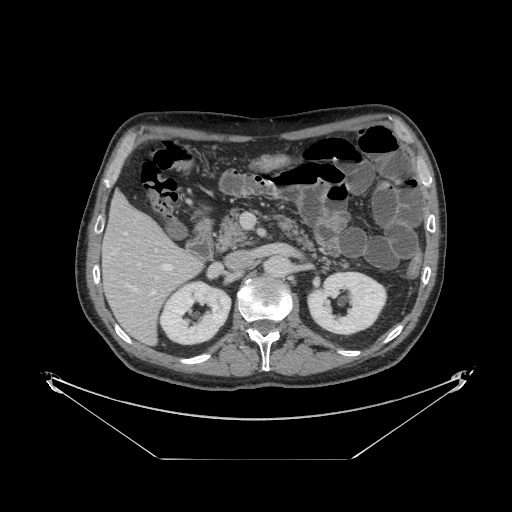
CT

Findings:
* pancreas: 216,206,350,267